Brain, Slice index 93, Field of view 240 mm wide, 1.00 mm slice spacing, 240x240 px
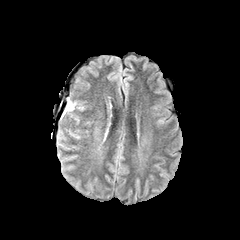
FLAIR MR.
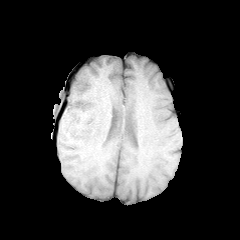
T1-weighted magnetic resonance of the same slice.
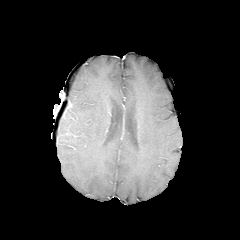
Post-contrast T1-weighted MR of the same slice.
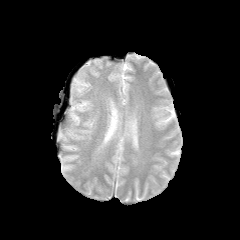
T2-weighted MRI.
{"edema": [{"x1": 66, "y1": 100, "x2": 84, "y2": 120}]}